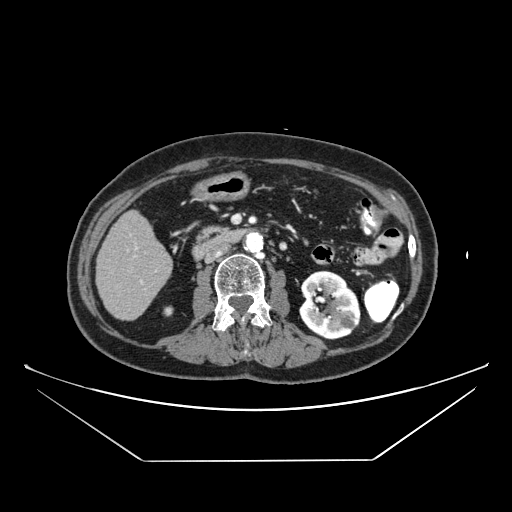
512x512. Abdomen. CT slice. pancreas: bbox(199, 226, 224, 240)